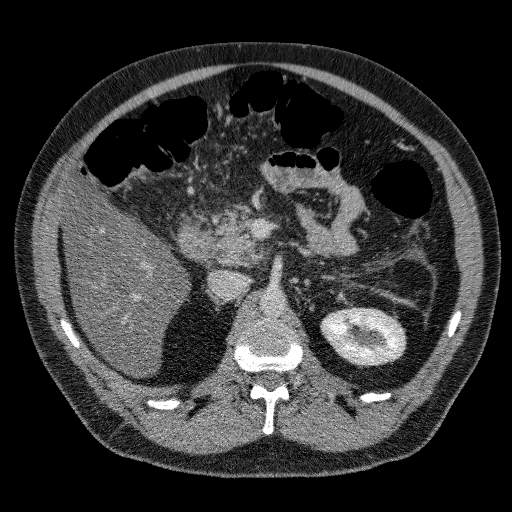 CT; 512x512
<segmentation>
  <kidney>[x1=323, y1=309, x2=404, y2=364]</kidney>
  <liver>[x1=62, y1=181, x2=187, y2=376]</liver>
</segmentation>